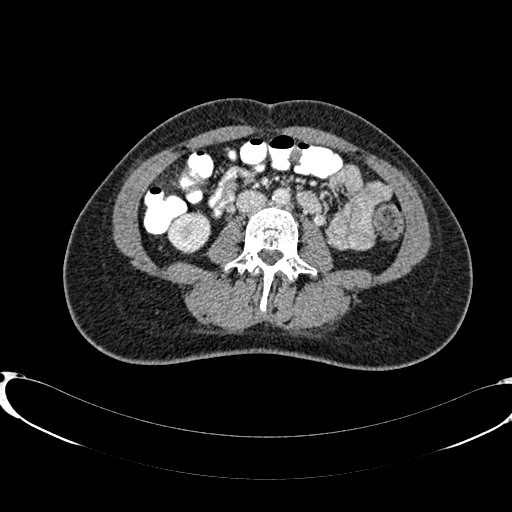 Abdomen, CT image
Kidney — <bbox>169, 215, 208, 250</bbox>.